CT scan slice. 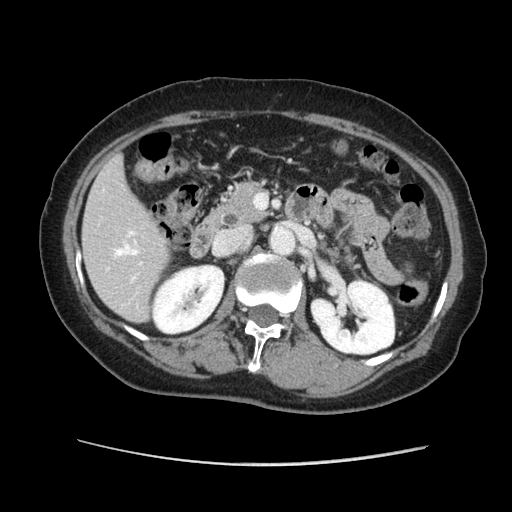 Findings:
- pancreas: x1=210 y1=182 x2=266 y2=229